Field of view 240 mm wide, 1.00 mm slice spacing | Brain | Image size 240x240
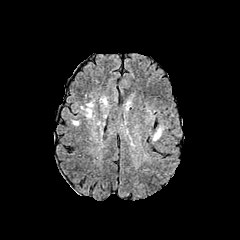
FLAIR MR image.
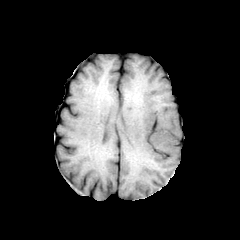
T1-weighted MRI of the same slice.
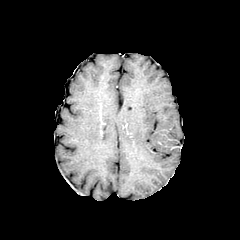
Post-contrast T1-weighted MRI.
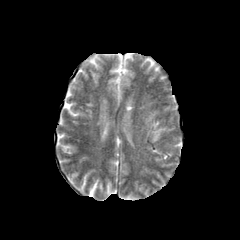
Same slice, T2-weighted MRI.
Findings:
* edema: {"x1": 152, "y1": 126, "x2": 163, "y2": 141}